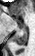 Medial temporal lobe | MR

- posterior hippocampus: (13,28,27,44)